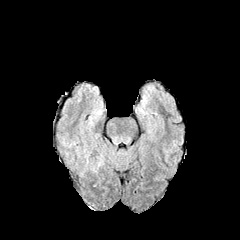
FLAIR magnetic resonance.
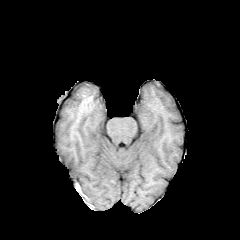
Same slice, T1-weighted MRI.
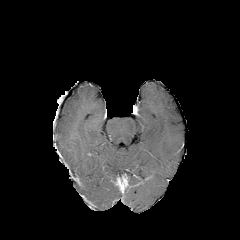
Post-contrast T1-weighted MR of the same slice.
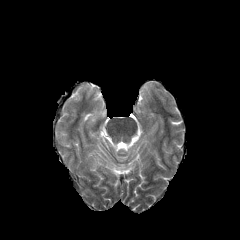
Same slice, T2-weighted MRI.
240x240 px; Brain
<segmentation>
  <edema>bbox(86, 144, 105, 174)</edema>
</segmentation>